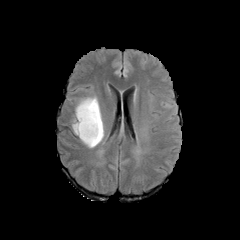
FLAIR MR.
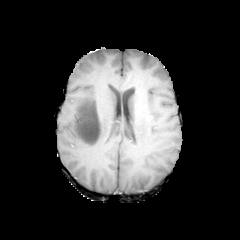
T1-weighted MR image.
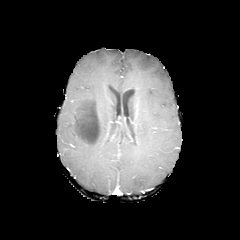
Post-contrast T1-weighted MRI.
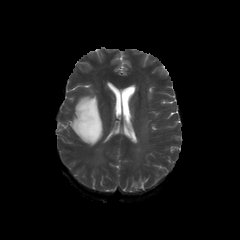
T2-weighted magnetic resonance of the same slice.
Brain.
non-enhancing_tumor_core:
  - <bbox>74, 98, 99, 141</bbox>
edema:
  - <bbox>70, 89, 107, 147</bbox>